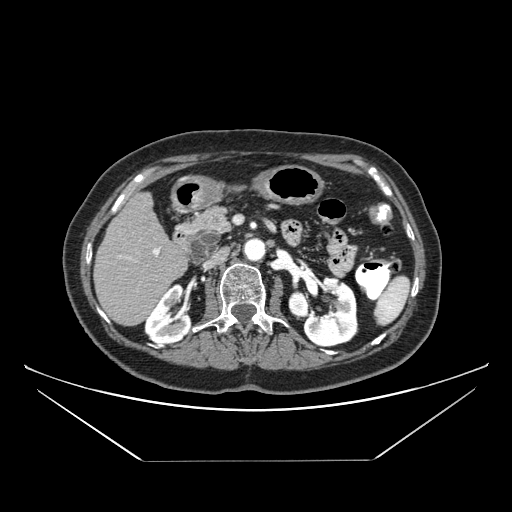 Computed tomography
Pancreas: bounding box 176,207,233,265.
Pancreatic tumor: bounding box 189,229,218,264.